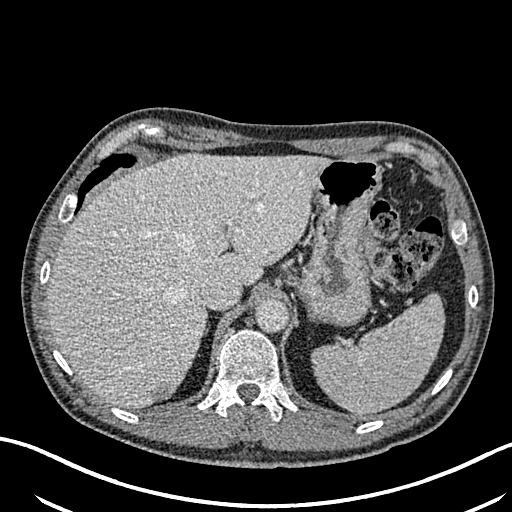

CT slice
Segmented structures:
* focal liver lesion: 150, 382, 173, 401
* liver: 49, 154, 330, 408